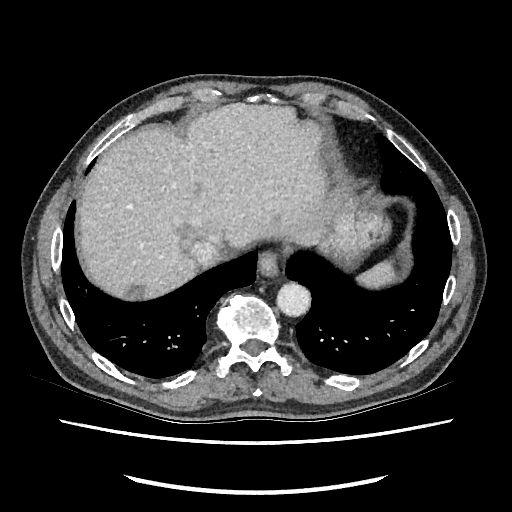

512x512; CT image
The liver is located at [80,103,323,298]. 3 liver lesion regions are located at [129,285,145,298], [174,224,208,255], [271,214,280,226].